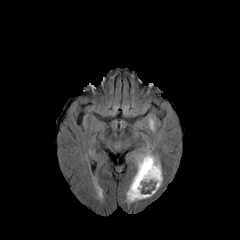
FLAIR MR.
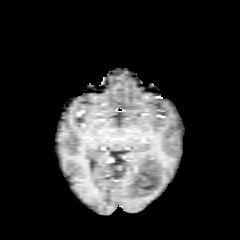
T1-weighted MR.
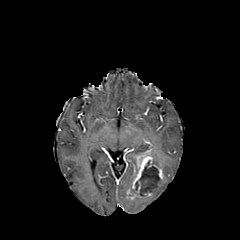
Post-contrast T1-weighted magnetic resonance of the same slice.
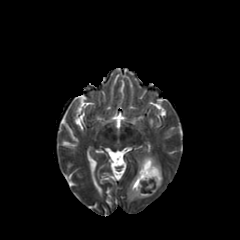
T2-weighted MRI of the same slice.
240x240.
Annotated regions:
* enhancing tumor: bbox=[143, 191, 151, 196]; bbox=[158, 168, 162, 179]; bbox=[131, 151, 155, 199]
* edema: bbox=[126, 164, 140, 202]; bbox=[151, 180, 162, 195]; bbox=[145, 141, 161, 167]
* non-enhancing tumor core: bbox=[139, 166, 160, 195]